240x240 px; Brain; Slice index 55
FLAIR MR image.
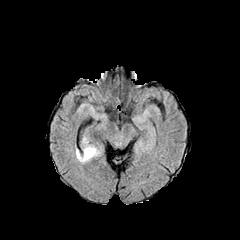
T1-weighted MRI.
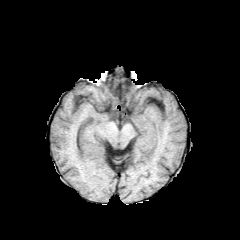
Post-contrast T1-weighted MR image.
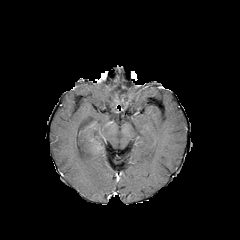
T2-weighted MR.
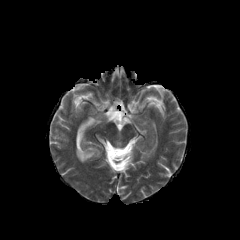
Edema: bounding box box(76, 137, 101, 162).